Field of view 472x472 mm; Abdomen; CT slice 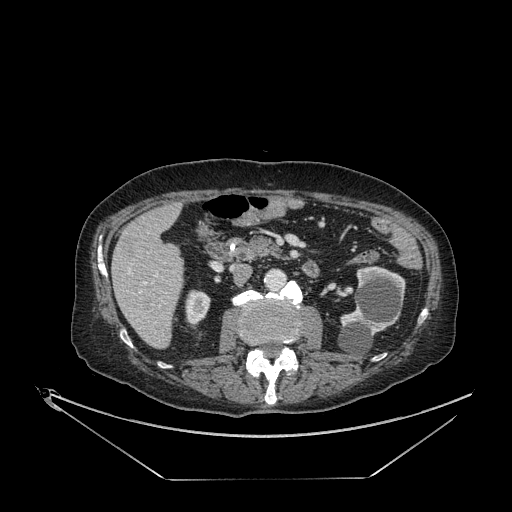

The hepatic lesion is at [123,238,134,256]. The liver is at [112,204,183,349]. 4 kidney regions are bounded by [186,291,209,323], [341,306,397,334], [357,266,404,297], [337,287,352,296].